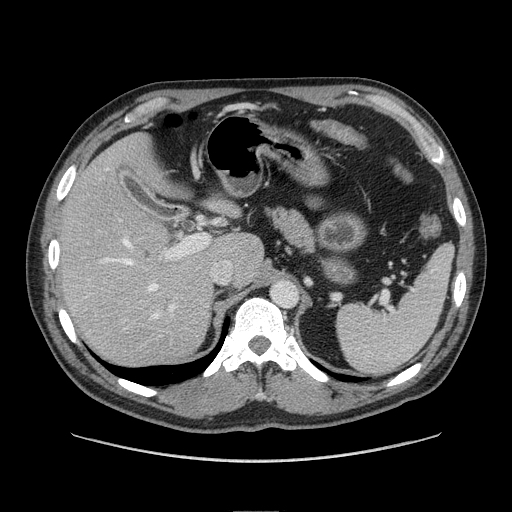
CT

pancreas:
  - x1=261 y1=203 x2=320 y2=262